Image size 512x512; CT; Abdomen 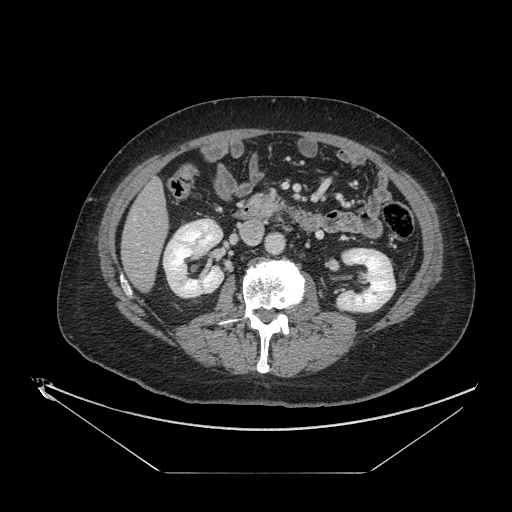 {"pancreas": ["x1=254 y1=195 x2=281 y2=216"]}